FLAIR MR image.
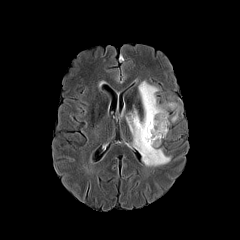
T1-weighted magnetic resonance.
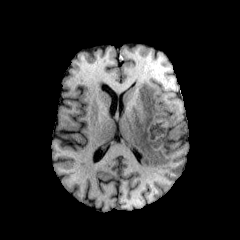
Post-contrast T1-weighted magnetic resonance.
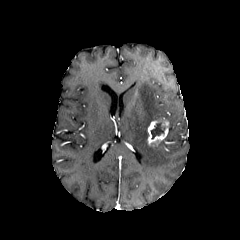
T2-weighted magnetic resonance.
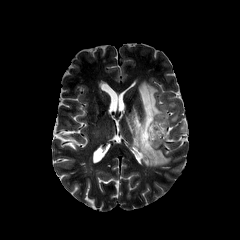
non-enhancing_tumor_core:
  - 154:104:175:119
  - 151:123:164:138
enhancing_tumor:
  - 147:117:168:146
edema:
  - 164:102:179:122
  - 126:81:171:167